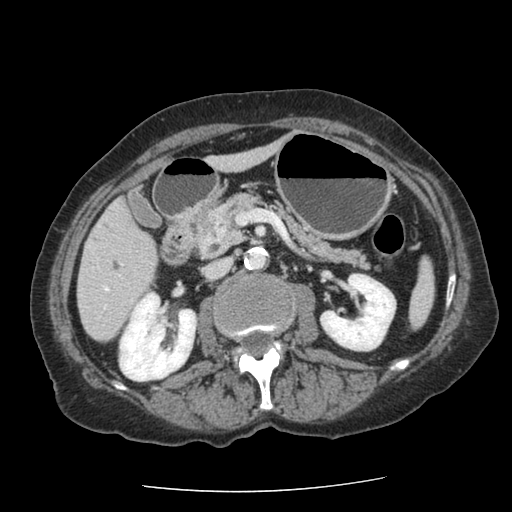
512x512 px; CT image
Annotated regions:
• pancreas: region(197, 194, 257, 254); region(281, 210, 368, 266)
• pancreatic tumor: region(210, 226, 225, 241)